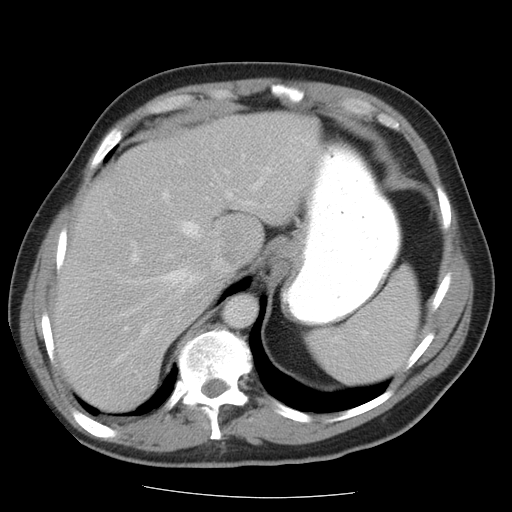
CT scan slice
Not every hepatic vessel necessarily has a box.
partial: true
liver_tumor:
  - (left=219, top=214, right=264, bottom=266)
hepatic_vessel:
  # 15 of 17 shown
  - (left=307, top=139, right=316, bottom=144)
  - (left=142, top=325, right=147, bottom=333)
  - (left=226, top=170, right=228, bottom=173)
  - (left=132, top=281, right=147, bottom=282)
  - (left=226, top=192, right=232, bottom=200)
  - (left=183, top=222, right=202, bottom=237)
  - (left=217, top=259, right=222, bottom=262)
  - (left=167, top=255, right=172, bottom=256)
  - (left=115, top=353, right=127, bottom=363)
  - (left=253, top=179, right=263, bottom=188)
  - (left=125, top=327, right=129, bottom=329)
  - (left=132, top=242, right=138, bottom=261)
  - (left=163, top=269, right=199, bottom=290)
  - (left=264, top=167, right=271, bottom=171)
  - (left=163, top=192, right=169, bottom=201)